MR image. Slice 6/34. Image size 34x53. 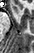
Anterior hippocampus: {"x1": 12, "y1": 5, "x2": 17, "y2": 12}.